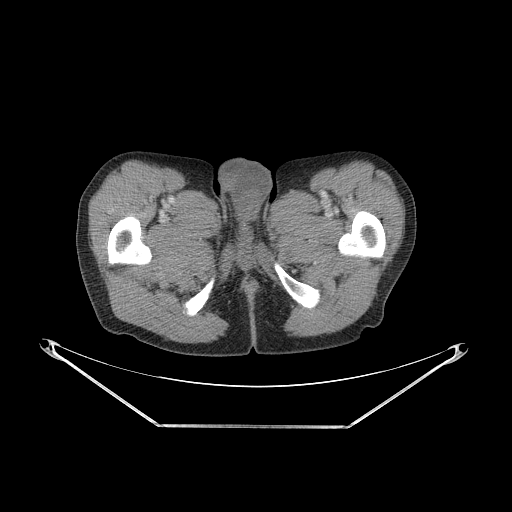

512x512, CT image

bone: box=[185, 280, 213, 315]; box=[275, 264, 319, 307]; box=[339, 211, 385, 257]; box=[107, 215, 151, 264]